FLAIR MR image.
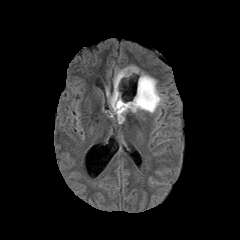
T1-weighted MR image.
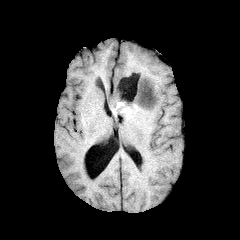
Post-contrast T1-weighted MR image.
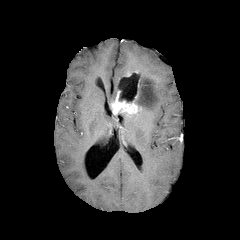
T2-weighted MR.
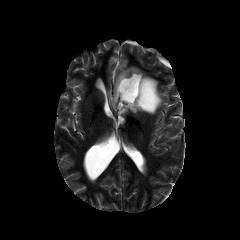
Head
2 non-enhancing tumor core regions are located at [114,112,127,122], [118,78,153,109]. The edema lies within [106,66,163,114]. The enhancing tumor appears at [110,91,137,114].